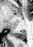 33x47 px. Magnetic resonance.
Posterior hippocampus: bounding box bbox(14, 31, 25, 39).